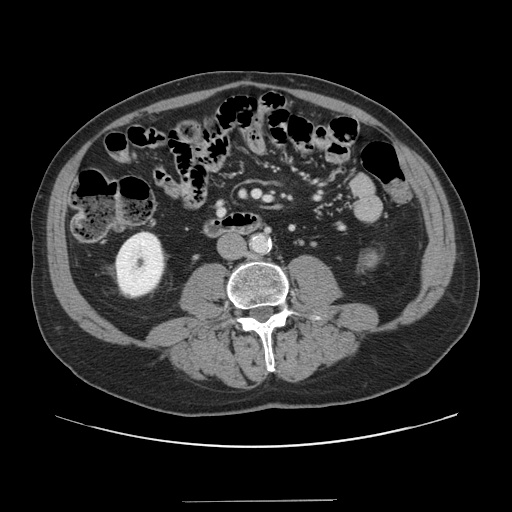

Computed tomography, Abdomen
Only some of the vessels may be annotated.
hepatic vessel: bbox(253, 191, 259, 195); bbox(266, 197, 268, 198)